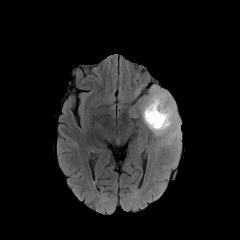
FLAIR MRI.
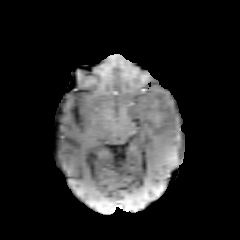
T1-weighted magnetic resonance of the same slice.
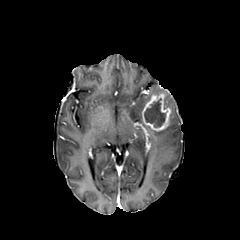
Post-contrast T1-weighted MRI of the same slice.
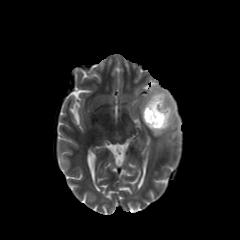
T2-weighted MR image.
Head
2 edema regions are bounded by rect(134, 85, 142, 97); rect(138, 84, 181, 156). The enhancing tumor is at rect(142, 91, 171, 131). The non-enhancing tumor core appears at rect(145, 99, 165, 127).